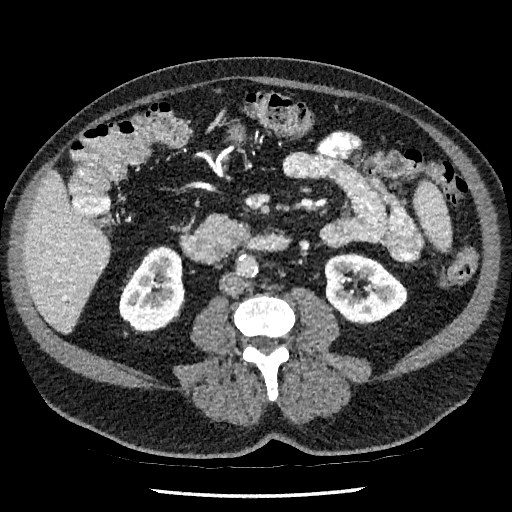

CT image; Abdomen
Liver: bounding box region(23, 169, 109, 333).
Kidney: bounding box region(325, 255, 406, 321); region(120, 250, 183, 330).